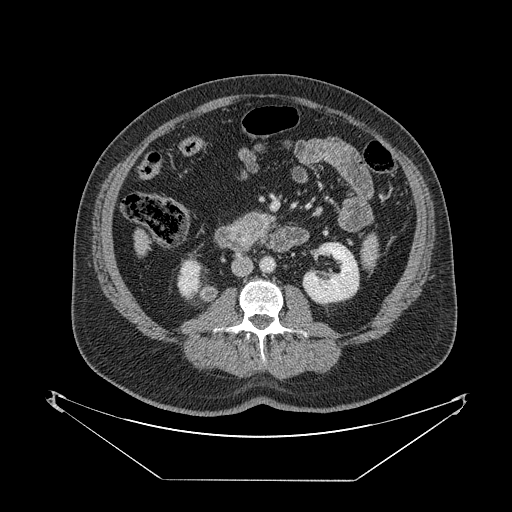
Computed tomography.

- pancreas: <box>234,215,270,242</box>
- pancreatic tumor: <box>240,213,266,233</box>